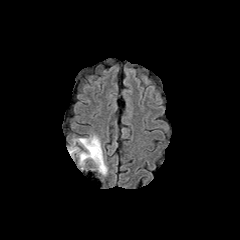
FLAIR MRI.
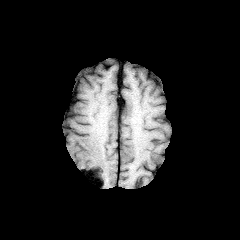
Same slice, T1-weighted MR image.
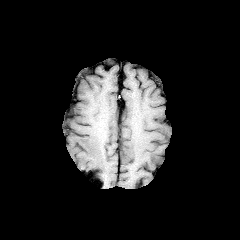
Post-contrast T1-weighted MR of the same slice.
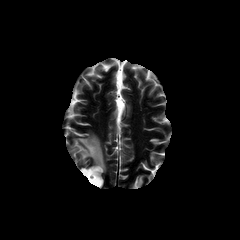
T2-weighted MRI.
240x240. Brain.
The edema is located at box(67, 133, 108, 175).